MR image
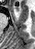 Anterior hippocampus — region(15, 6, 18, 10).